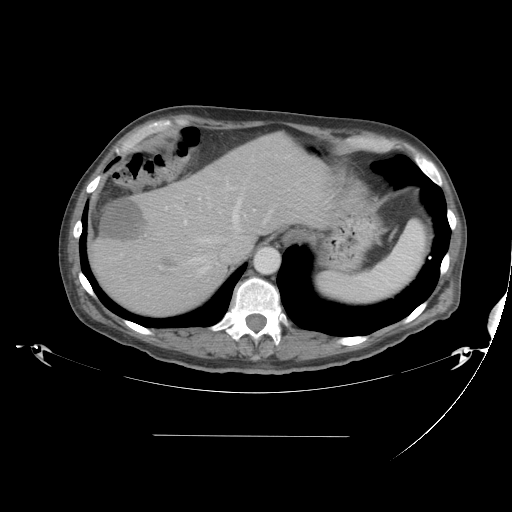

512x512, Abdomen, CT slice

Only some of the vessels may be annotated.
8 hepatic vessel regions are located at bbox=[183, 255, 211, 275]; bbox=[173, 203, 191, 225]; bbox=[207, 203, 211, 207]; bbox=[226, 181, 236, 189]; bbox=[193, 236, 224, 243]; bbox=[158, 266, 160, 267]; bbox=[231, 187, 246, 237]; bbox=[198, 197, 200, 200]. 2 liver tumor regions are bounded by bbox=[100, 199, 142, 239]; bbox=[159, 254, 171, 266].